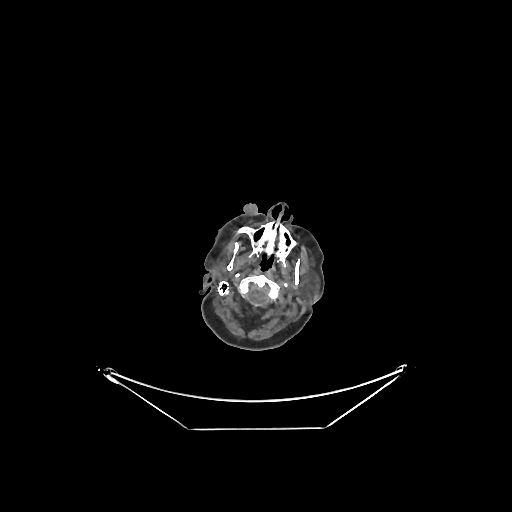 Computed tomography
Segmented structures:
• brain: left=246, top=284, right=270, bottom=306